CT slice; Slice 435/751; 512x512 px 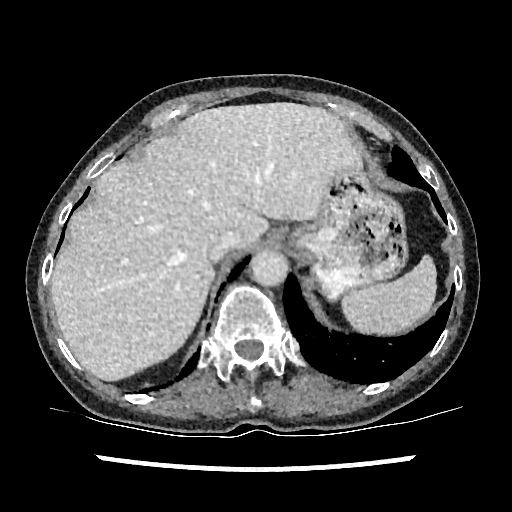

Liver: bounding box x1=52, y1=103, x2=357, y2=378.